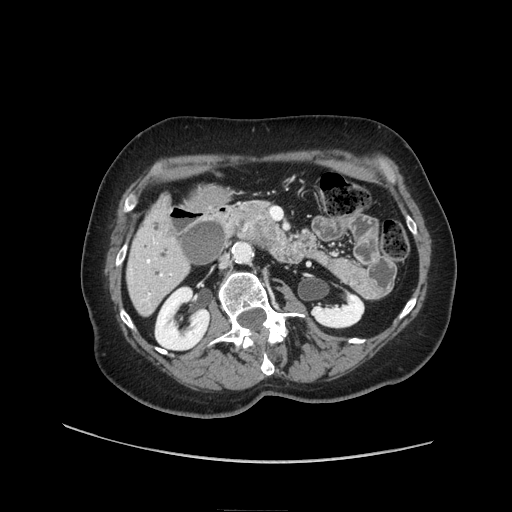
CT, Abdomen
• pancreas: rect(265, 233, 284, 249); rect(230, 202, 273, 246)
• pancreatic tumor: rect(251, 221, 281, 248)